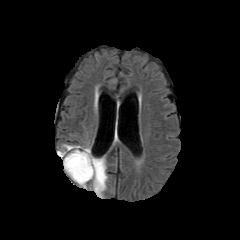
FLAIR magnetic resonance.
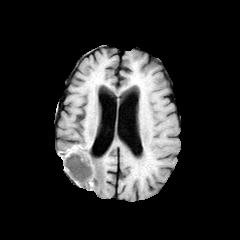
T1-weighted MRI of the same slice.
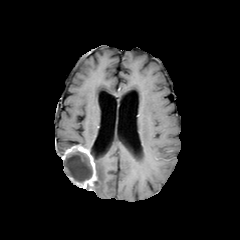
Post-contrast T1-weighted MRI of the same slice.
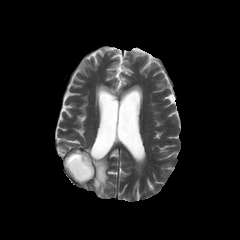
T2-weighted MR.
Edema = [58, 144, 75, 155], [92, 155, 107, 194].
Non-enhancing tumor core = [64, 151, 92, 185].
Enhancing tumor = [63, 145, 96, 187].